Computed tomography, Slice index 15
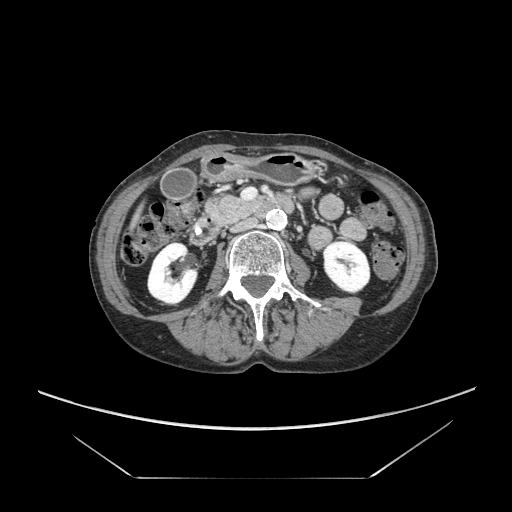
Findings:
* pancreas: {"x1": 203, "y1": 192, "x2": 267, "y2": 228}